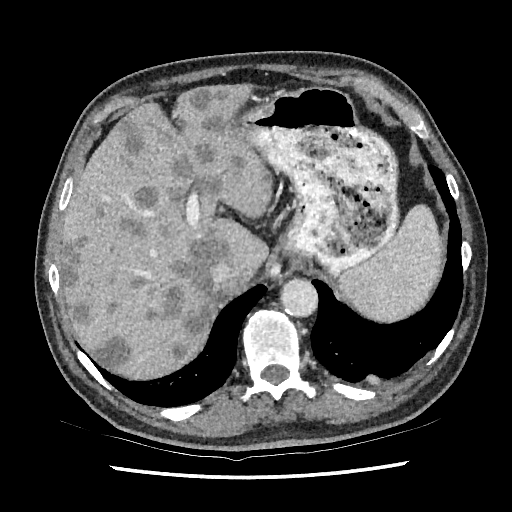 CT scan slice; 512x512

partial: true
liver:
  - 60,84,270,378
hepatic_lesion:
  # 15 of 19 shown
  - 225,154,245,176
  - 72,302,91,322
  - 135,186,157,208
  - 169,154,194,179
  - 201,115,229,132
  - 191,142,215,163
  - 195,174,222,200
  - 92,336,131,368
  - 119,118,144,155
  - 120,215,147,238
  - 167,186,183,204
  - 97,201,110,220
  - 145,228,232,334
  - 188,89,228,111
  - 62,235,90,290